FLAIR MRI.
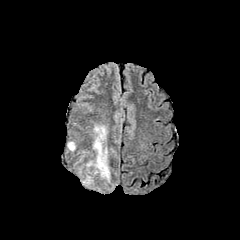
T1-weighted MR.
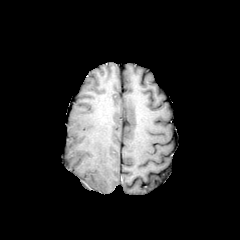
Post-contrast T1-weighted MR.
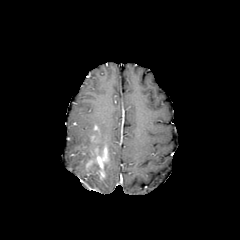
T2-weighted magnetic resonance.
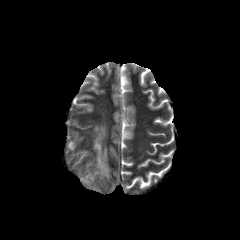
{
  "enhancing_tumor": [
    "85 161 93 169",
    "95 146 108 178"
  ],
  "edema": [
    "104 161 110 182",
    "67 141 75 151",
    "82 174 92 185",
    "93 125 107 155"
  ]
}